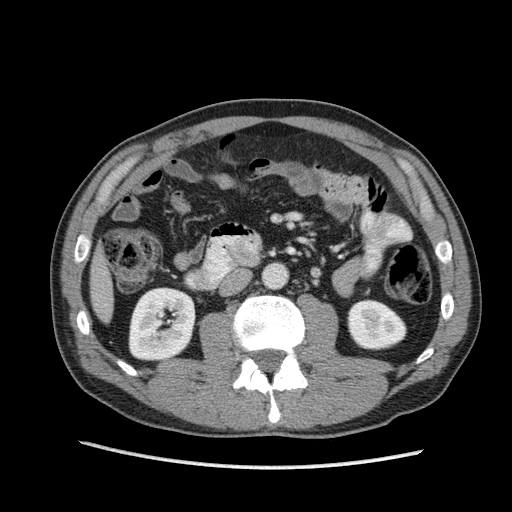

512x512. CT scan slice.

- liver: [x1=90, y1=249, x2=113, y2=321]
- kidney: [x1=130, y1=288, x2=194, y2=359], [x1=349, y1=301, x2=404, y2=347]